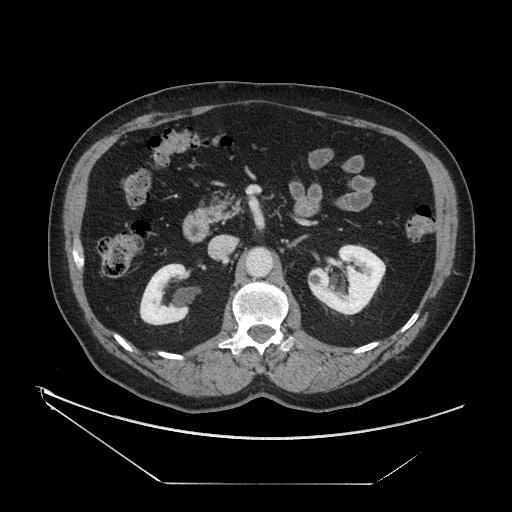
CT slice
pancreas: [210,191,242,212]